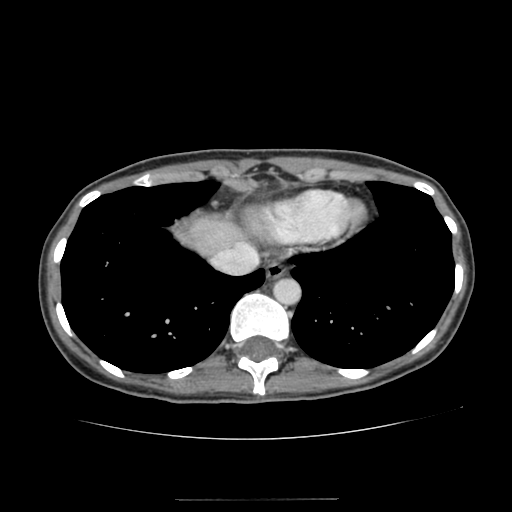
Abdomen | Computed tomography
Liver at (left=178, top=217, right=243, bottom=258).